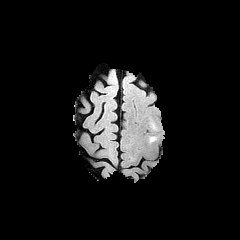
FLAIR MR image.
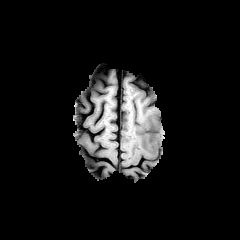
T1-weighted magnetic resonance of the same slice.
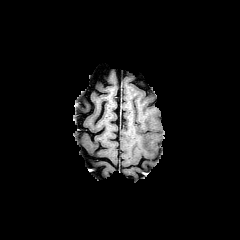
Same slice, post-contrast T1-weighted magnetic resonance.
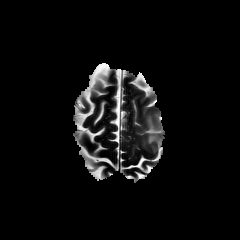
T2-weighted MRI.
The edema is located at (147,115,160,143).